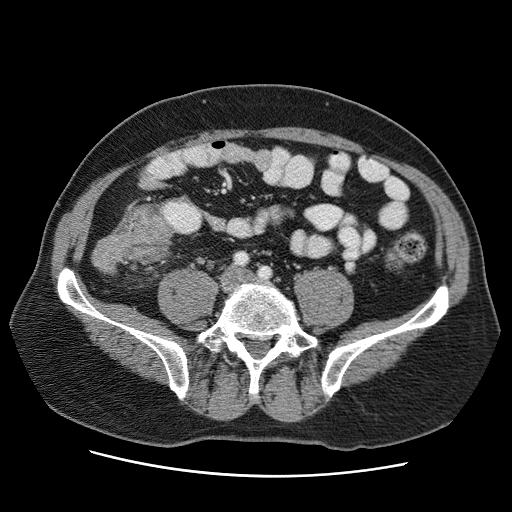
Computed tomography, Image size 512x512

The colon tumor is bounded by 92 205 171 272.